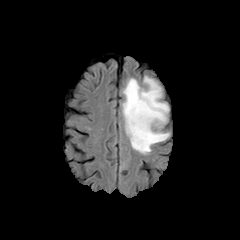
FLAIR MR image.
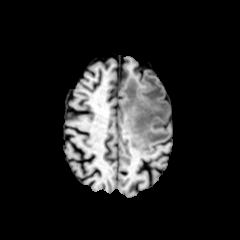
Same slice, T1-weighted MRI.
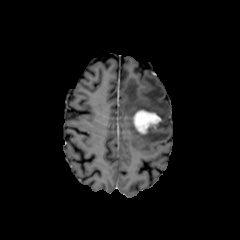
Post-contrast T1-weighted MR of the same slice.
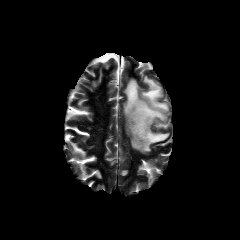
T2-weighted MR.
240x240 px.
{
  "enhancing_tumor": [
    "region(132, 110, 161, 134)"
  ],
  "edema": [
    "region(122, 75, 169, 154)"
  ]
}